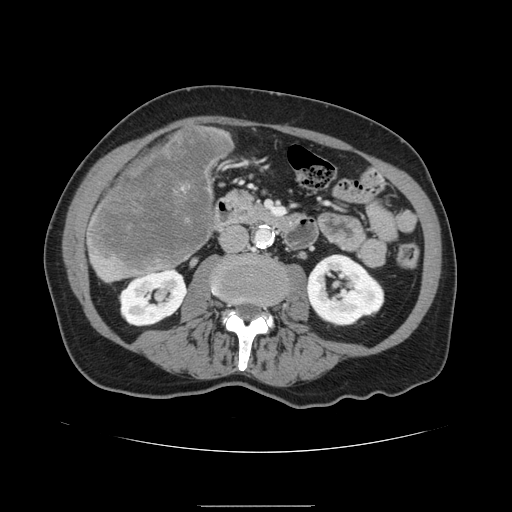

CT scan slice.
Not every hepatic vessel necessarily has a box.
liver tumor: (88,128,230,271)